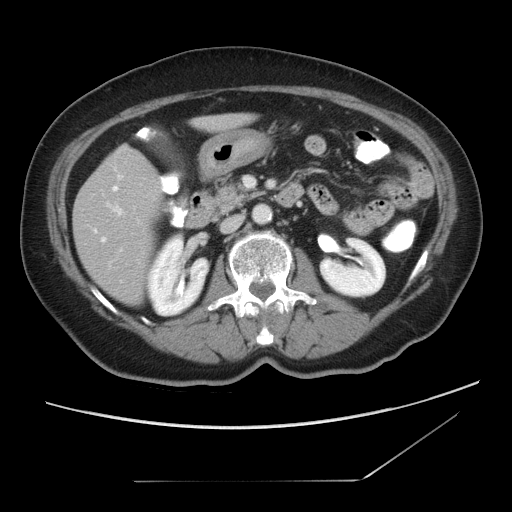 CT scan slice, Liver
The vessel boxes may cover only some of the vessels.
4 hepatic vessel regions are bounded by x1=95, y1=230, x2=96, y2=232; x1=102, y1=238, x2=105, y2=242; x1=118, y1=175, x2=122, y2=178; x1=113, y1=187, x2=117, y2=191.